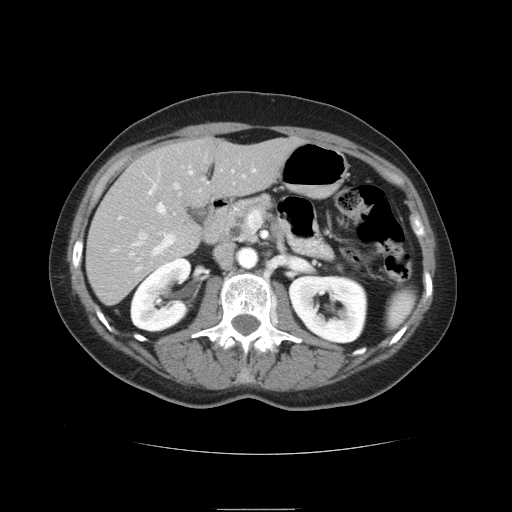 CT image
Spleen: box(388, 289, 414, 327).